Abdomen; CT; 512x512 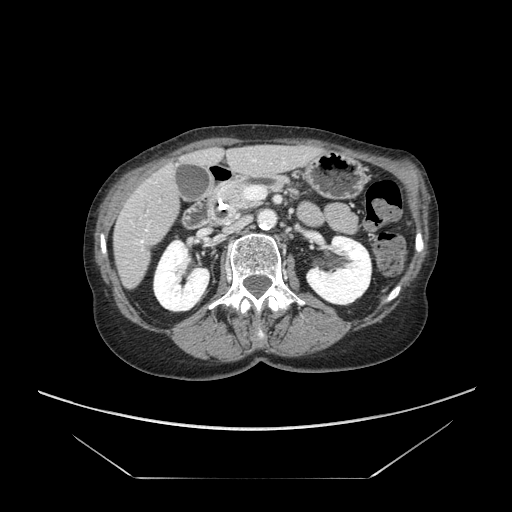 The pancreas appears at rect(208, 172, 317, 226).